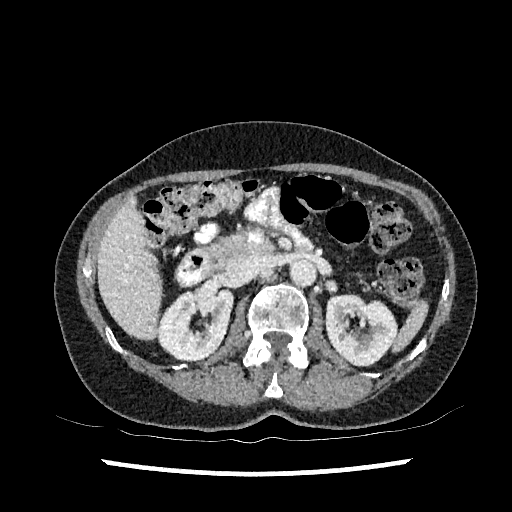

Computed tomography.

Segmented structures:
- liver: <box>98,200,160,338</box>
- kidney: <box>326,296,396,365</box>, <box>159,280,232,360</box>